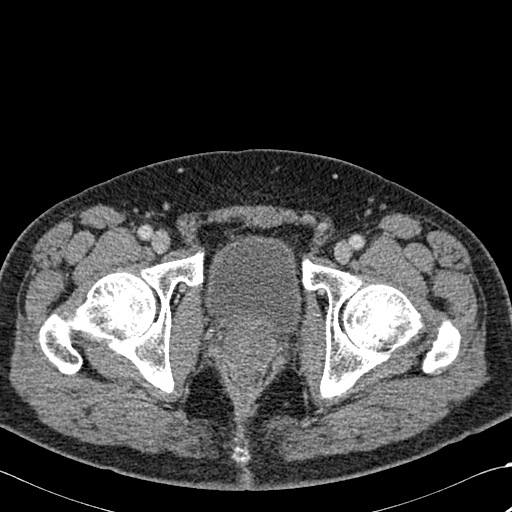

CT scan slice; 512x512

<segmentation>
  <bone>region(39, 253, 203, 392); region(302, 260, 422, 397); region(423, 321, 460, 372)</bone>
</segmentation>